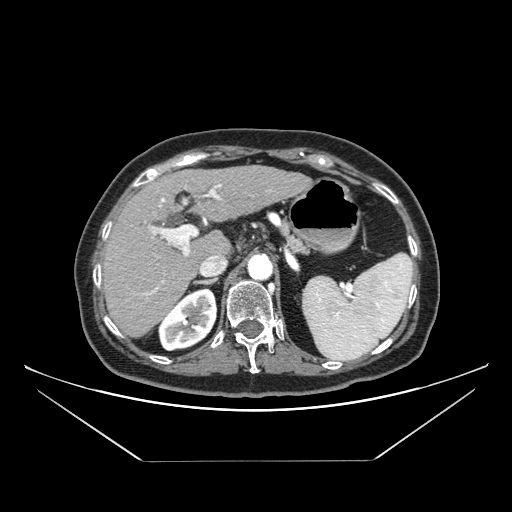 CT slice | Abdomen

Pancreas at box(278, 219, 312, 255).